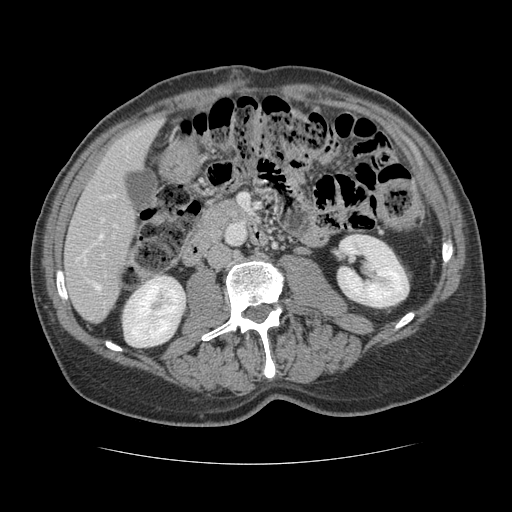
CT
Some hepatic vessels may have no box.
8 hepatic vessel regions appear at {"x1": 76, "y1": 249, "x2": 87, "y2": 261}, {"x1": 101, "y1": 255, "x2": 103, "y2": 256}, {"x1": 112, "y1": 194, "x2": 114, "y2": 197}, {"x1": 101, "y1": 218, "x2": 103, "y2": 220}, {"x1": 100, "y1": 197, "x2": 103, "y2": 198}, {"x1": 126, "y1": 146, "x2": 127, "y2": 147}, {"x1": 89, "y1": 281, "x2": 100, "y2": 291}, {"x1": 98, "y1": 234, "x2": 102, "y2": 243}.